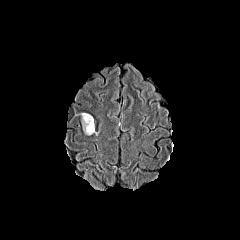
FLAIR MR.
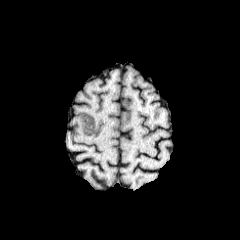
T1-weighted MRI.
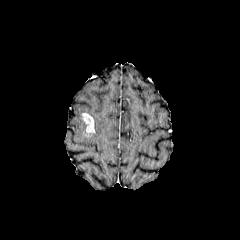
Same slice, post-contrast T1-weighted MR.
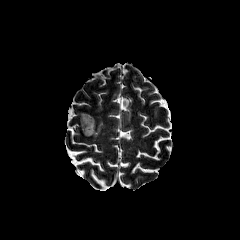
Same slice, T2-weighted MRI.
Head
non-enhancing_tumor_core:
  - (81,113,95,135)
enhancing_tumor:
  - (83,113,94,132)